Abdomen, Computed tomography, Slice 28 of 99 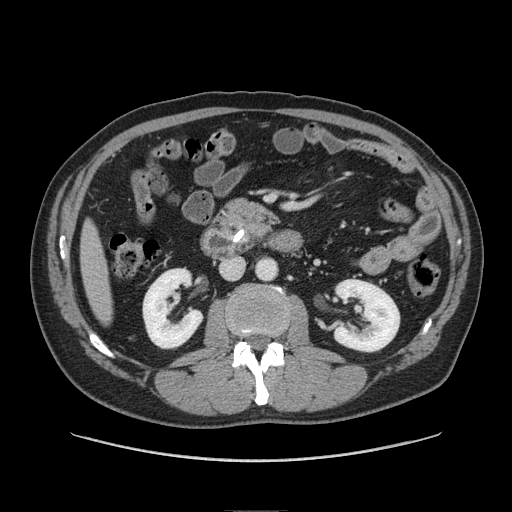

The pancreas appears at bbox=[210, 196, 283, 250].